Image size 512x512, CT scan slice 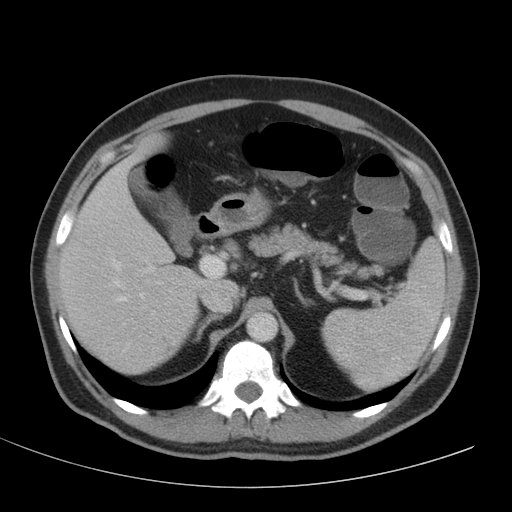

The liver is at {"x1": 56, "y1": 139, "x2": 238, "y2": 372}. The liver lesion appears at {"x1": 161, "y1": 336, "x2": 174, "y2": 355}.